Image size 36x49 | Hippocampus | Magnetic resonance | Slice 7/40 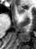 Anterior hippocampus = (x1=16, y1=6, x2=24, y2=13).